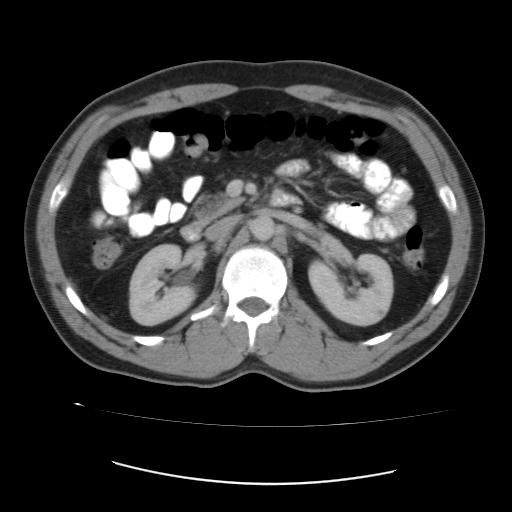
512x512 px. CT slice.
The colon tumor lies within [402,249,423,267].